FLAIR MR.
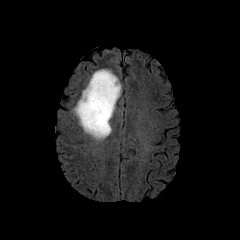
T1-weighted MR.
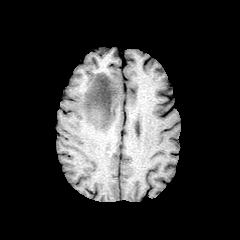
Post-contrast T1-weighted MR image.
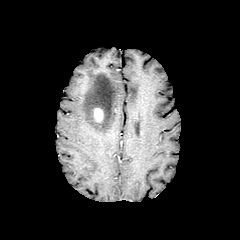
T2-weighted MRI.
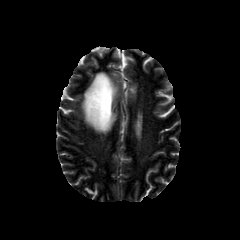
enhancing_tumor:
  - (94, 108, 102, 121)
edema:
  - (70, 69, 121, 139)